FLAIR MRI.
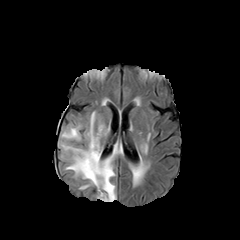
T1-weighted MRI.
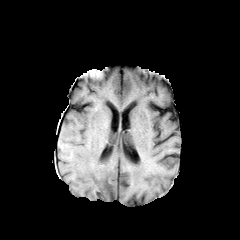
Post-contrast T1-weighted MRI.
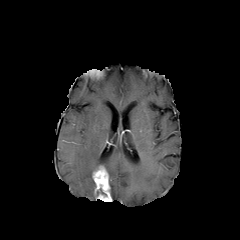
T2-weighted MRI.
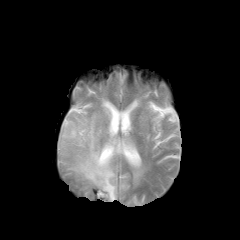
Brain
Segmented structures:
- enhancing tumor: region(92, 166, 111, 201)
- non-enhancing tumor core: region(98, 158, 107, 171)
- edema: region(58, 112, 109, 198); region(133, 168, 142, 181); region(104, 141, 122, 199)